Pelvis; Image width 496 mm; CT slice
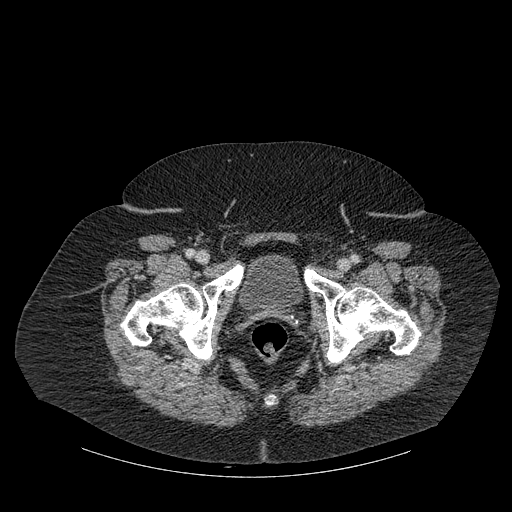

The urinary bladder is located at {"x1": 237, "y1": 253, "x2": 304, "y2": 321}. 3 bone regions appear at {"x1": 267, "y1": 395, "x2": 274, "y2": 404}, {"x1": 304, "y1": 269, "x2": 420, "y2": 362}, {"x1": 120, "y1": 265, "x2": 243, "y2": 359}.